MR image. 32x49 px. Image width 32 mm.

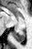

The posterior hippocampus is at [x1=13, y1=31, x2=25, y2=42].